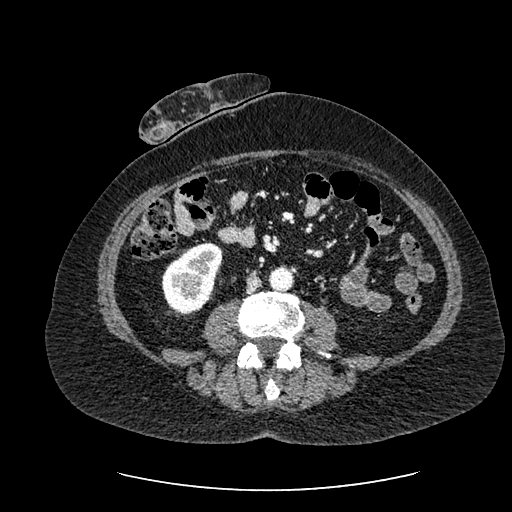 CT. Abdomen.
Annotated regions:
* kidney: <box>162,243,221,313</box>